CT image, Slice 27 of 55
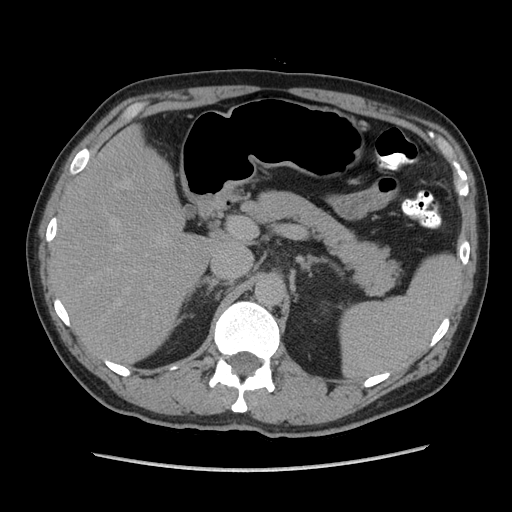

Pancreas at box(243, 190, 400, 295).